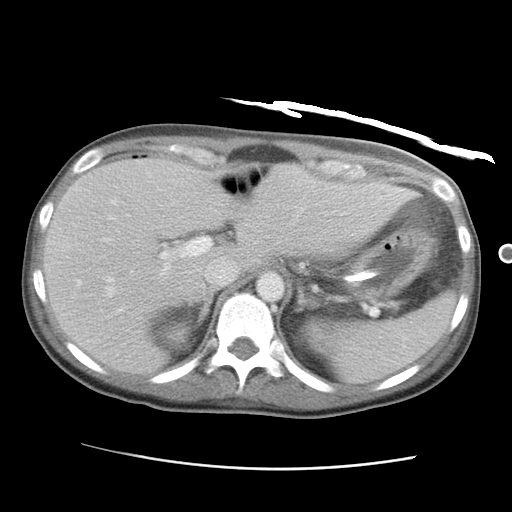
CT scan slice
Liver — 43, 158, 416, 376.